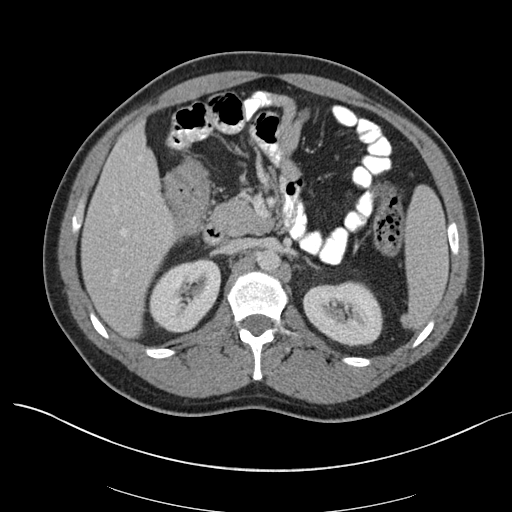
Image size 512x512 | CT

colon_tumor:
  - left=164, top=177, right=206, bottom=235